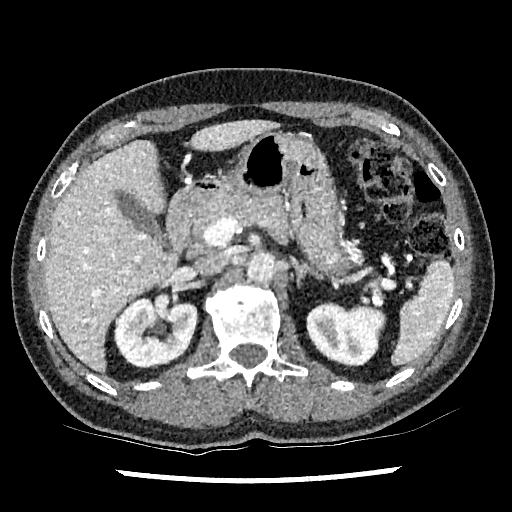 Computed tomography.

2 kidney regions are located at [307,306,382,364], [116,296,195,365]. 2 liver regions are bounded by [45,140,178,372], [191,119,278,149].